Slice 107 of 122 | Liver | CT 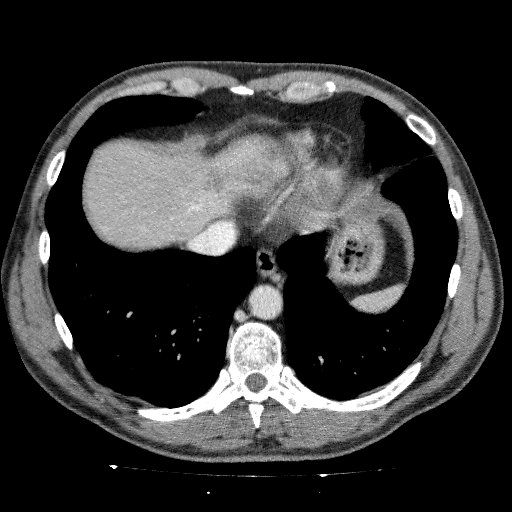
Findings:
• liver lesion: l=202, t=170, r=223, b=194
• liver: l=83, t=134, r=293, b=250